MR image. 34x47. Slice 13/40. 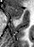 <segmentation>
  <anterior_hippocampus>[x1=9, y1=6, x2=23, y2=18]</anterior_hippocampus>
</segmentation>